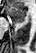
MR.
The anterior hippocampus is at (left=8, top=7, right=26, bottom=22).